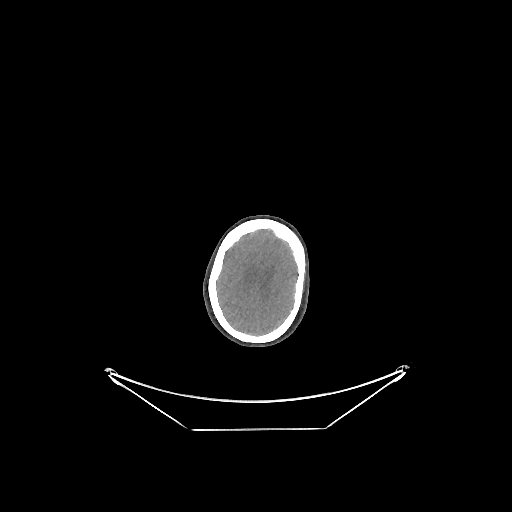
CT image, Brain
The brain is at [216, 229, 298, 335].